CT slice.
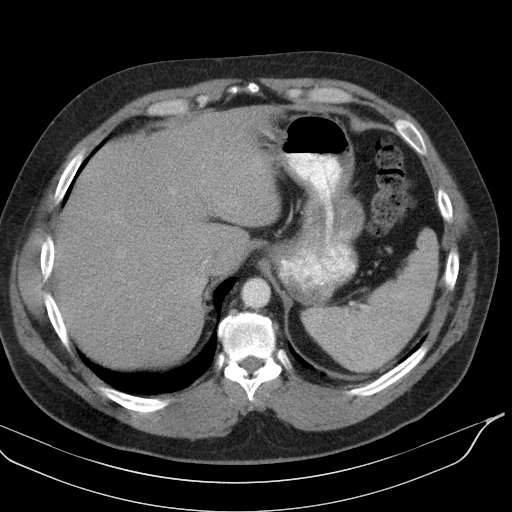
The spleen lies within (left=302, top=230, right=437, bottom=371).